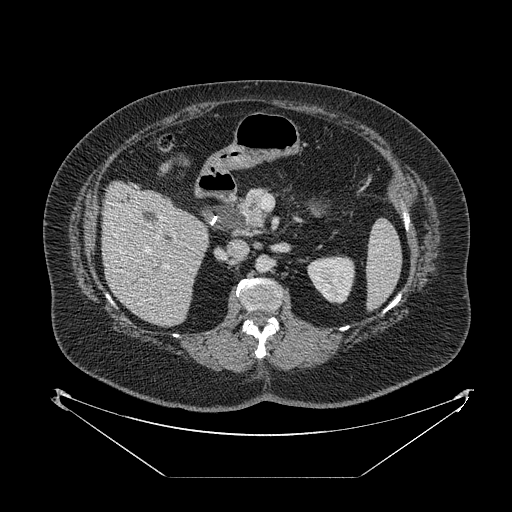 CT slice | 512x512 px | Abdomen
pancreas: 241 188 269 229